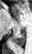

Magnetic resonance
• posterior hippocampus: (x1=11, y1=33, x2=24, y2=47)